CT, Lower abdomen, Image size 512x512
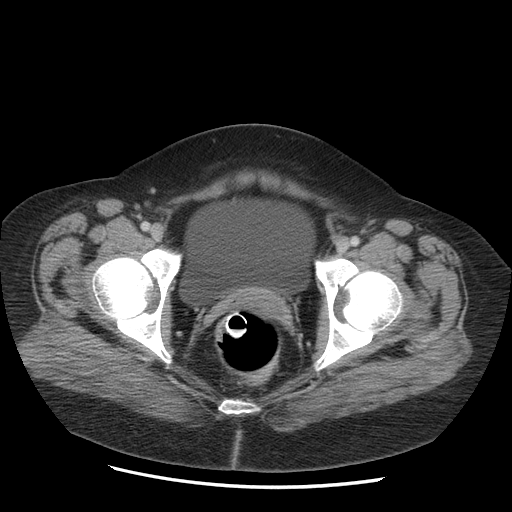 urinary_bladder:
  - <bbox>181, 197, 314, 301</bbox>